Field of view 240 mm wide, 1.00 mm slice spacing
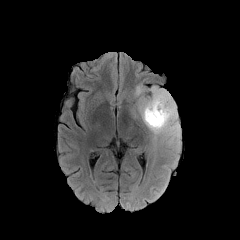
FLAIR MR image.
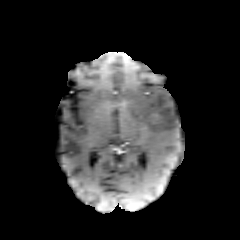
Same slice, T1-weighted magnetic resonance.
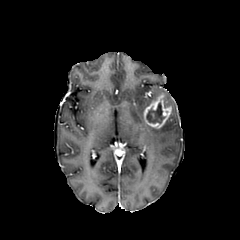
Post-contrast T1-weighted magnetic resonance of the same slice.
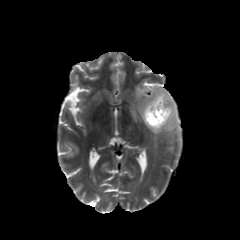
T2-weighted MRI.
Enhancing tumor = {"x1": 143, "y1": 93, "x2": 172, "y2": 128}.
Non-enhancing tumor core = {"x1": 147, "y1": 103, "x2": 164, "y2": 123}.
Edema = {"x1": 134, "y1": 83, "x2": 181, "y2": 157}.